Image size 512x512. Slice 515/707. CT.

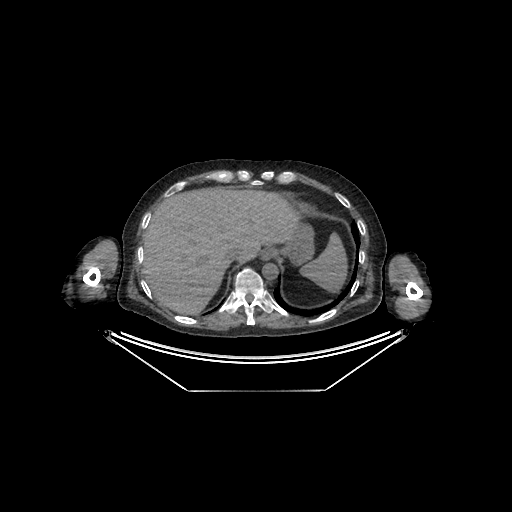
Segmented structures:
- liver: x1=136, y1=186, x2=299, y2=314